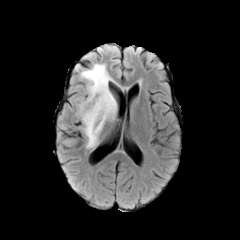
FLAIR MR.
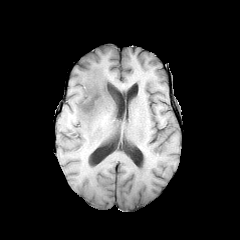
T1-weighted MR of the same slice.
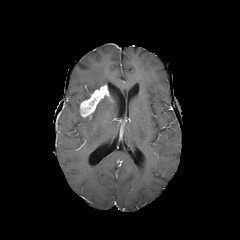
Post-contrast T1-weighted MR.
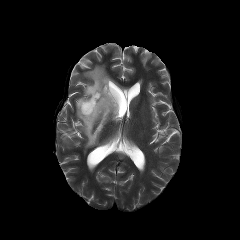
T2-weighted MR image of the same slice.
Brain, 240x240 px
enhancing_tumor:
  - {"x1": 79, "y1": 84, "x2": 111, "y2": 118}
non-enhancing_tumor_core:
  - {"x1": 78, "y1": 85, "x2": 99, "y2": 102}
  - {"x1": 92, "y1": 96, "x2": 107, "y2": 116}
edema:
  - {"x1": 76, "y1": 98, "x2": 116, "y2": 148}
  - {"x1": 80, "y1": 63, "x2": 118, "y2": 96}